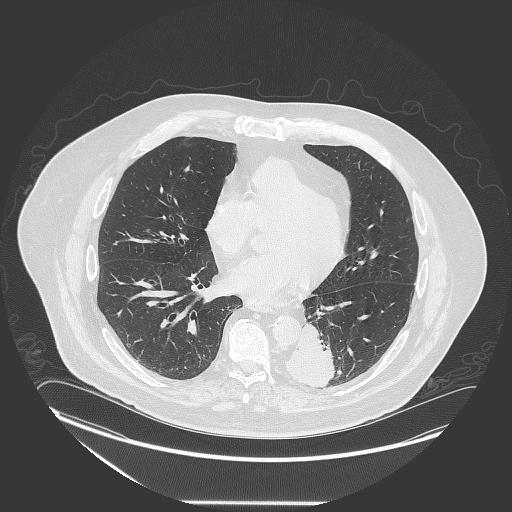

Lung, CT
{
  "lung_tumor": [
    "285, 322, 336, 388"
  ]
}